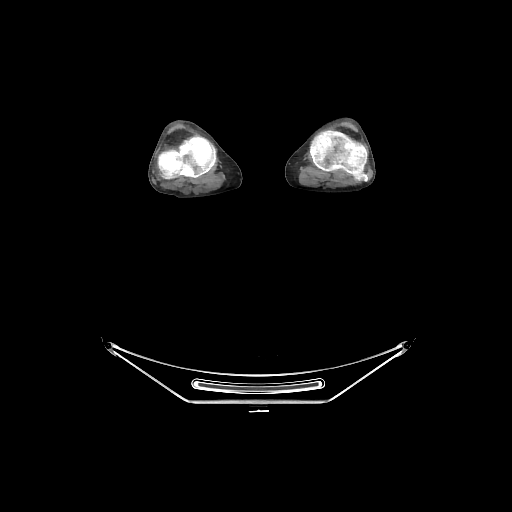
CT
2 bone regions are located at {"x1": 310, "y1": 130, "x2": 367, "y2": 180}, {"x1": 157, "y1": 137, "x2": 215, "y2": 178}.